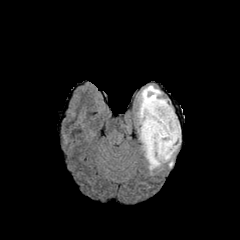
FLAIR magnetic resonance.
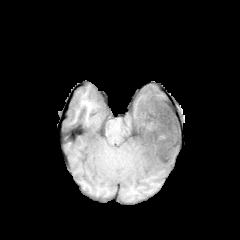
T1-weighted MR of the same slice.
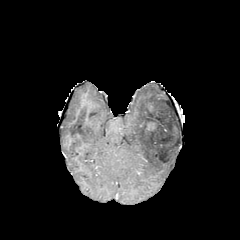
Same slice, post-contrast T1-weighted MR image.
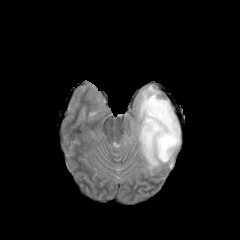
T2-weighted MRI of the same slice.
240x240 px.
{
  "non-enhancing_tumor_core": [
    "[146,97,175,149]"
  ],
  "edema": [
    "[135,85,181,174]"
  ]
}